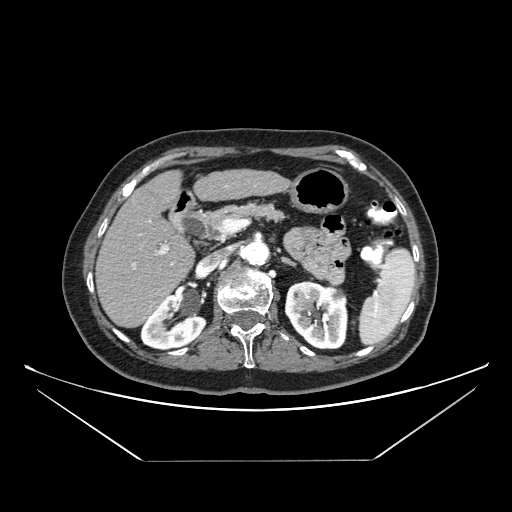 CT slice.

{"pancreas": ["(left=182, top=202, right=285, bottom=244)"]}